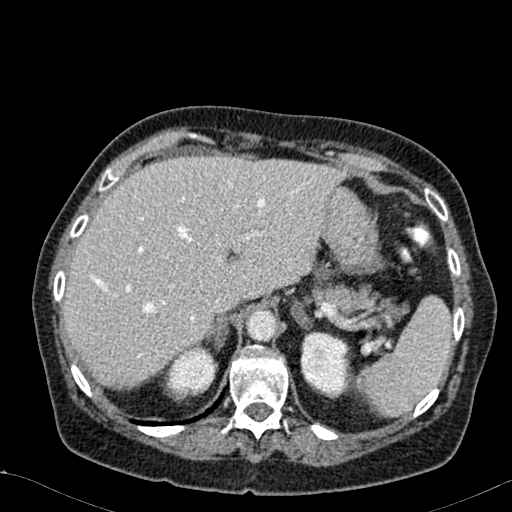

CT slice, Image size 512x512, Liver
The liver lies within bbox=[64, 156, 345, 386]. 2 kidney regions are located at bbox=[167, 347, 214, 396]; bbox=[301, 332, 352, 395].